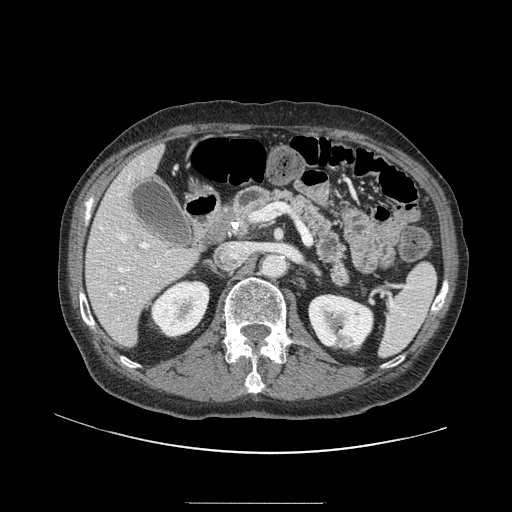
CT slice
Pancreas: bbox(234, 187, 349, 285).
Pancreatic tumor: bbox(220, 210, 239, 221).